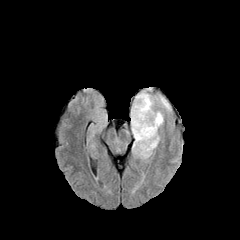
FLAIR MR.
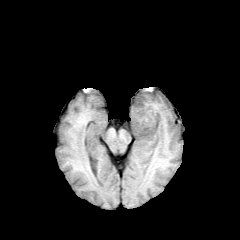
T1-weighted MR image of the same slice.
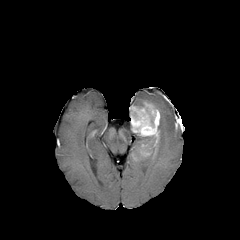
Post-contrast T1-weighted MR image of the same slice.
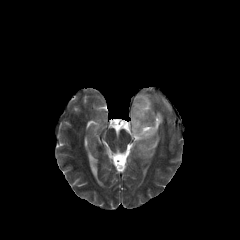
Same slice, T2-weighted MR.
Enhancing tumor: region(130, 103, 159, 136).
Edema: region(132, 133, 160, 161); region(133, 88, 171, 128).
Non-enhancing tumor core: region(138, 145, 154, 155); region(133, 100, 152, 112).